512x512, CT slice

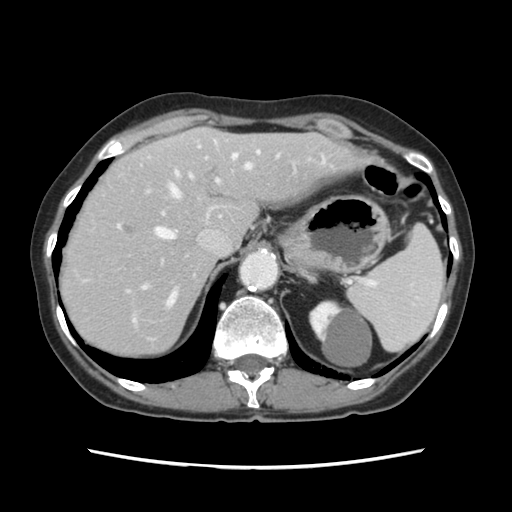 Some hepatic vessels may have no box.
12 hepatic vessel regions appear at x1=156, y1=228, x2=173, y2=238; x1=189, y1=174, x2=192, y2=177; x1=117, y1=225, x2=120, y2=227; x1=233, y1=154, x2=236, y2=158; x1=245, y1=164, x2=250, y2=168; x1=176, y1=172, x2=177, y2=175; x1=256, y1=151, x2=258, y2=153; x1=216, y1=179, x2=218, y2=182; x1=133, y1=318, x2=135, y2=322; x1=198, y1=146, x2=200, y2=147; x1=142, y1=285, x2=146, y2=288; x1=170, y1=185, x2=178, y2=195. The liver tumor is at x1=123, y1=225, x2=132, y2=233.